Field of view 352 mm wide, 5.00 mm slice spacing, CT slice, Liver, Slice 30 of 52, Image size 512x512 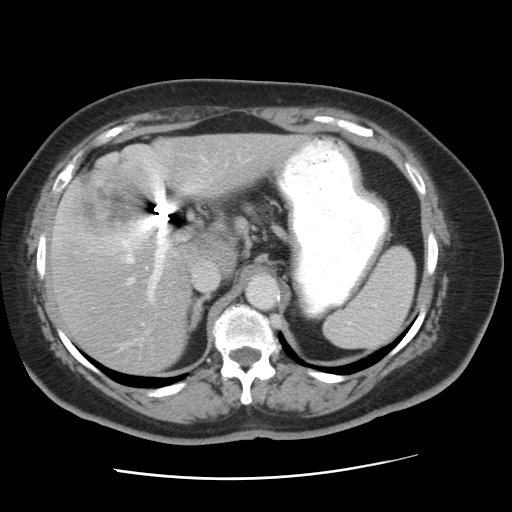

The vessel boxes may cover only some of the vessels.
The liver tumor is bounded by 61 154 144 236. 8 hepatic vessel regions appear at 200 155 205 160, 114 218 170 301, 238 157 246 161, 193 264 217 291, 139 146 143 146, 127 277 133 283, 149 167 164 185, 173 252 175 254.